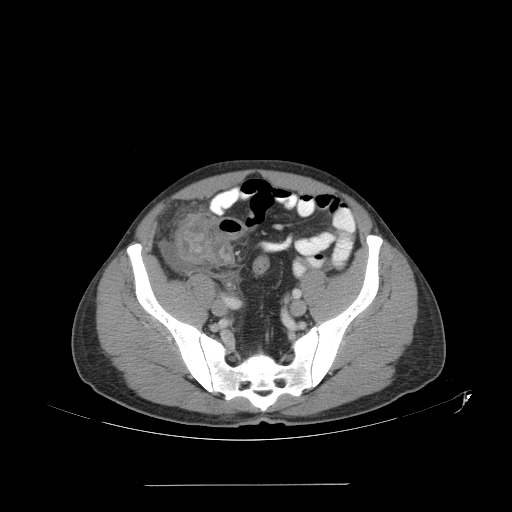 Image size 512x512; CT image

colon_tumor:
  - box=[174, 213, 218, 264]